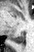 Medial temporal lobe | MR
Posterior hippocampus at rect(10, 32, 24, 43).